Computed tomography, Field of view 327 mm wide, 5.00 mm slice spacing 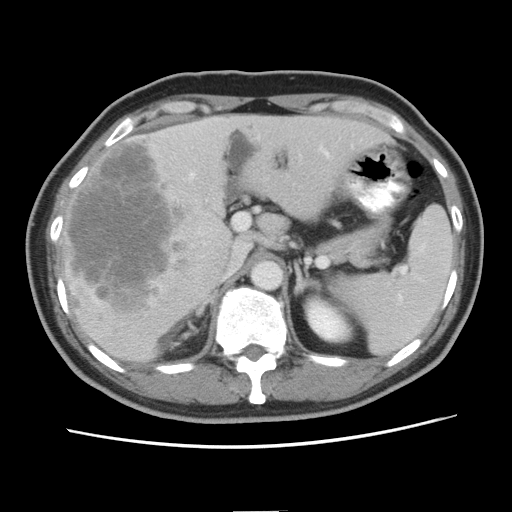
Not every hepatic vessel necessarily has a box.
Hepatic vessel = 189 174 194 179, 319 148 328 156.
Liver tumor = 67 139 191 318.